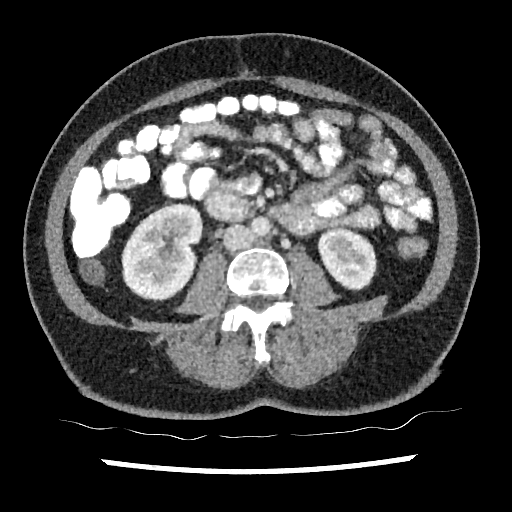
CT; Abdomen

Kidney — (319,229,375,288), (123,204,201,298).